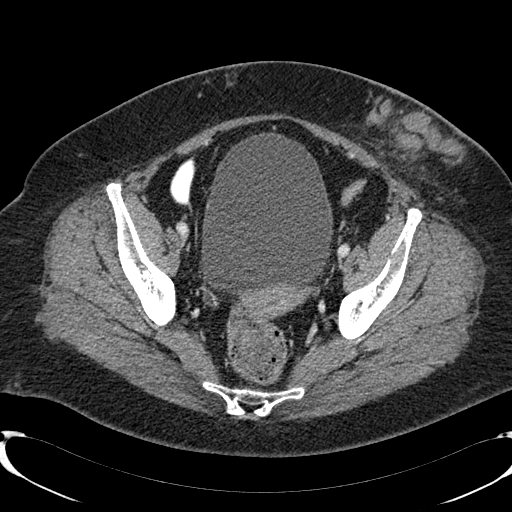 CT.
The urinary bladder appears at rect(201, 133, 332, 294).